FLAIR MR image.
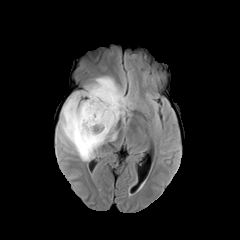
T1-weighted MR image.
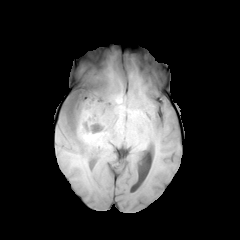
Post-contrast T1-weighted MR.
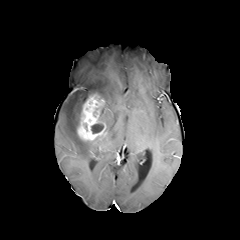
T2-weighted magnetic resonance.
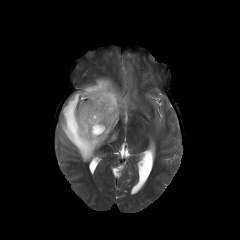
Head, 240x240
Annotated regions:
- enhancing tumor: [78, 95, 107, 141]
- non-enhancing tumor core: [91, 117, 103, 133]
- edema: [55, 76, 131, 161]